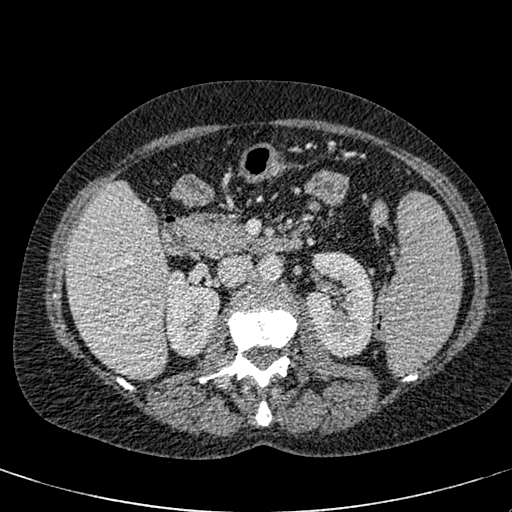
CT
{
  "liver": [
    "65, 183, 168, 380"
  ],
  "kidney": [
    "306, 252, 372, 357",
    "165, 271, 219, 353"
  ],
  "focal_liver_lesion": [
    "139, 208, 155, 225"
  ]
}